Slice index 33. Abdomen. CT. 512x512.
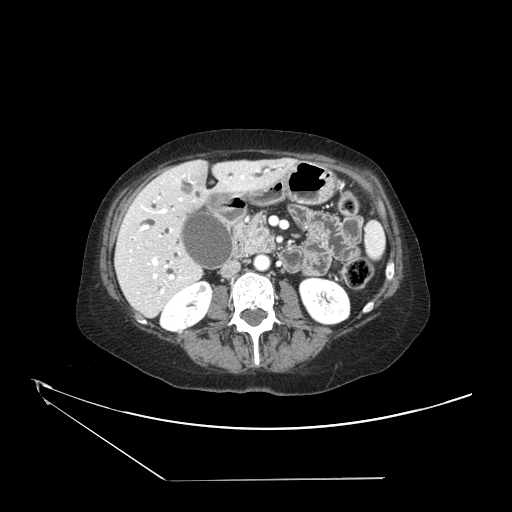
Findings:
• pancreas: (236, 213, 274, 253)